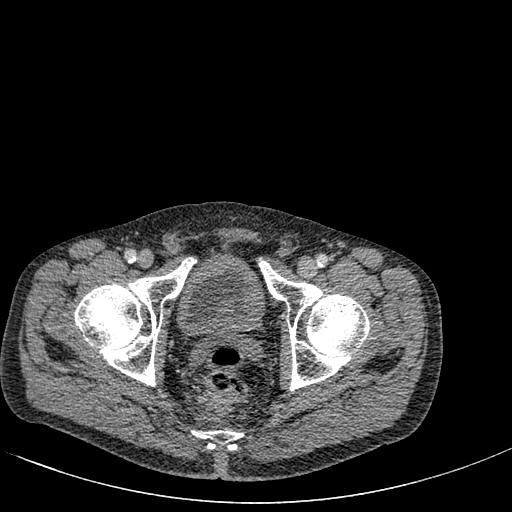
CT
urinary bladder: l=175, t=250, r=267, b=335